CT image | 512x512 px
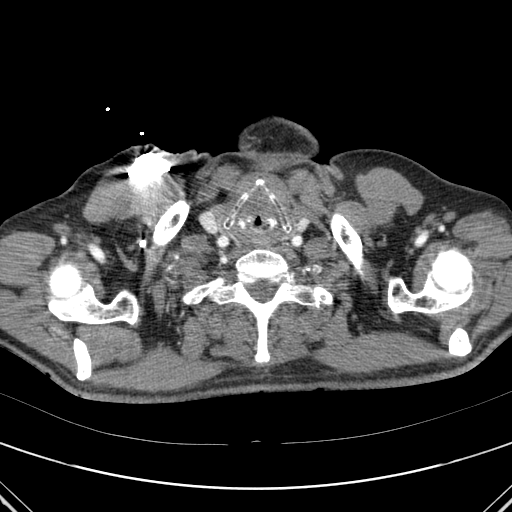
Bone at [47,263,138,324], [153,200,189,246], [388,249,473,313], [330,213,363,276], [183,249,332,361], [416,233,426,245], [448,328,471,356], [73,338,91,380].